Field of view 240 mm wide, 1.00 mm slice spacing, Brain, Slice 80 of 155
FLAIR MRI.
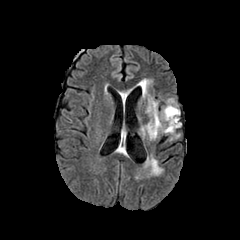
T1-weighted MR image.
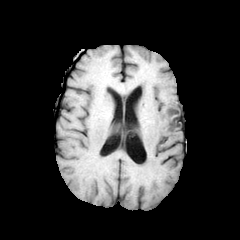
Post-contrast T1-weighted MR.
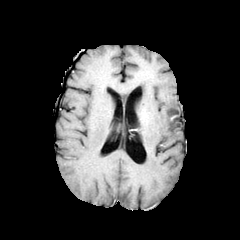
T2-weighted MR.
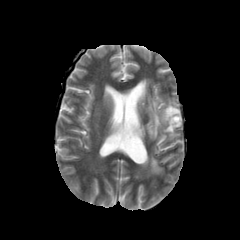
Edema: region(139, 79, 181, 139); region(120, 92, 128, 103); region(145, 157, 162, 175).